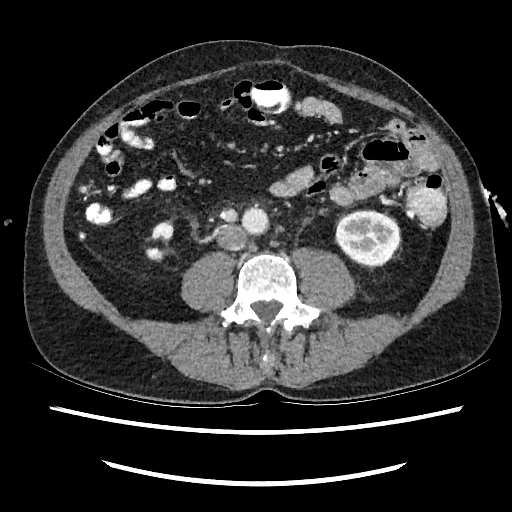
CT image.

{
  "kidney": [
    "(x1=153, y1=223, x2=172, y2=237)",
    "(x1=336, y1=211, x2=399, y2=264)",
    "(x1=148, y1=249, x2=159, y2=257)"
  ]
}